Slice 77/155. Head.
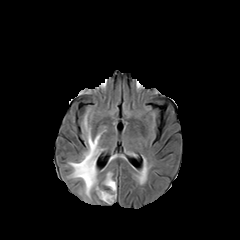
FLAIR magnetic resonance.
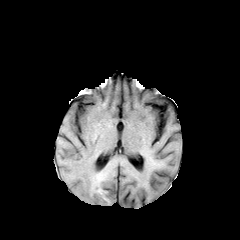
T1-weighted magnetic resonance of the same slice.
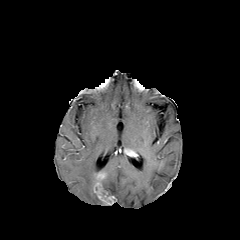
Post-contrast T1-weighted MR image of the same slice.
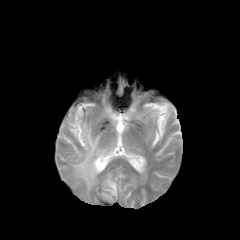
T2-weighted magnetic resonance of the same slice.
2 edema regions are bounded by [68,114,116,203], [108,153,125,163].